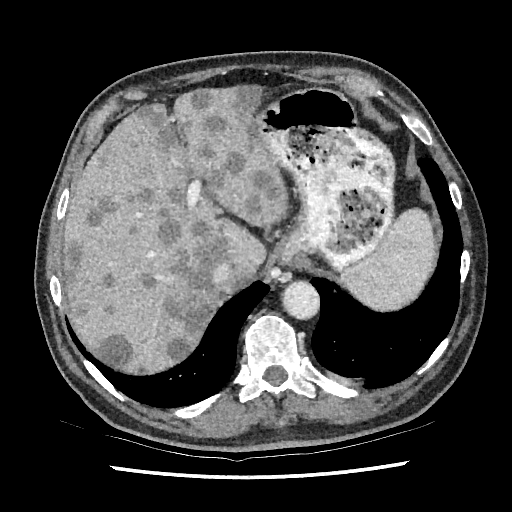

CT image
Annotated regions:
* liver: bbox(188, 329, 204, 353); bbox(139, 102, 161, 110); bbox(64, 87, 286, 371); bbox(211, 293, 228, 316)
* liver lesion (most prominent 15 of 18): bbox(88, 197, 118, 225); bbox(139, 273, 154, 287); bbox(167, 185, 188, 216); bbox(94, 334, 133, 368); bbox(206, 153, 245, 189); bbox(234, 86, 261, 149); bbox(190, 91, 211, 109); bbox(245, 170, 280, 215); bbox(76, 307, 87, 315); bbox(162, 219, 230, 360); bbox(202, 116, 225, 132); bbox(136, 104, 178, 151); bbox(128, 189, 154, 202); bbox(65, 239, 85, 279); bbox(158, 209, 183, 244)